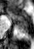

Magnetic resonance | Image size 34x49

The anterior hippocampus appears at <box>10,11,30,23</box>. The posterior hippocampus appears at <box>17,24,28,34</box>.